FLAIR MRI.
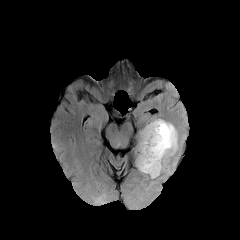
T1-weighted MRI.
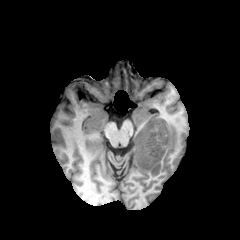
Post-contrast T1-weighted magnetic resonance.
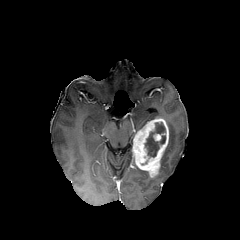
T2-weighted MR image.
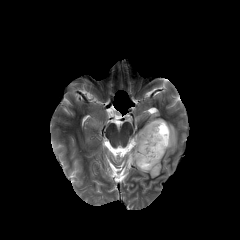
Head
The non-enhancing tumor core is bounded by bbox=[145, 122, 165, 157]. The edema is bounded by bbox=[151, 121, 178, 178]. 2 enhancing tumor regions are located at bbox=[132, 118, 168, 177]; bbox=[153, 134, 161, 141].